Field of view 387 mm wide, 0.80 mm slice spacing | Computed tomography

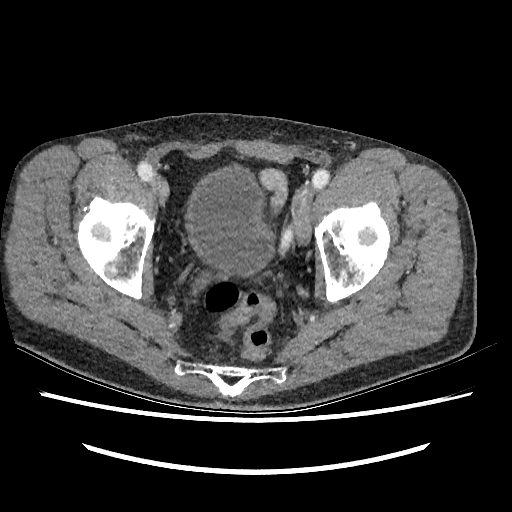
Urinary bladder — x1=189, y1=169, x2=270, y2=275.